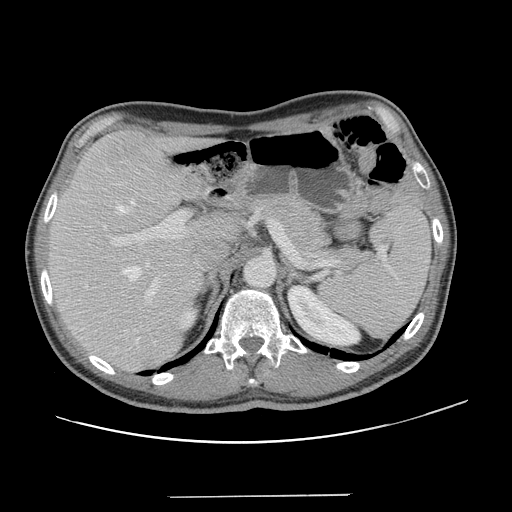 CT image | Abdomen

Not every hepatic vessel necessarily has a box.
<segmentation>
  <hepatic_vessel>bbox=[153, 341, 155, 344]; bbox=[131, 200, 134, 204]; bbox=[171, 217, 178, 219]; bbox=[145, 278, 158, 302]; bbox=[111, 234, 132, 245]; bbox=[103, 224, 105, 227]; bbox=[178, 235, 179, 237]; bbox=[108, 169, 111, 170]; bbox=[136, 237, 142, 244]; bbox=[124, 267, 139, 279]; bbox=[146, 263, 148, 265]; bbox=[161, 222, 166, 227]; bbox=[117, 205, 126, 212]; bbox=[135, 338, 138, 342]</hepatic_vessel>
</segmentation>